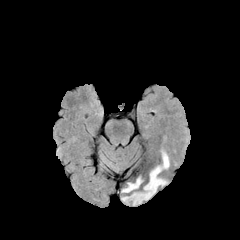
FLAIR MR image.
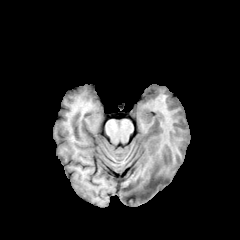
T1-weighted MRI.
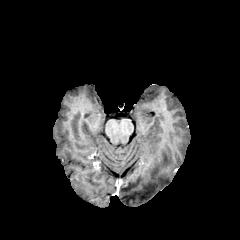
Post-contrast T1-weighted MR image of the same slice.
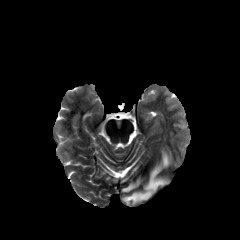
T2-weighted MR image.
Brain
The edema lies within rect(121, 150, 169, 204).